Slice 85 of 155 | Field of view 240x240 mm
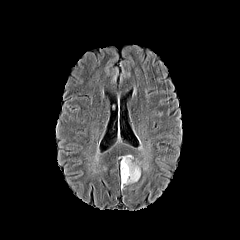
FLAIR MR.
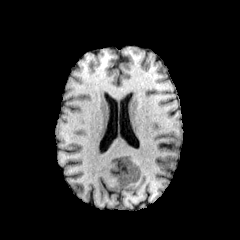
T1-weighted MR.
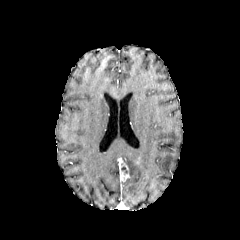
Same slice, post-contrast T1-weighted MR image.
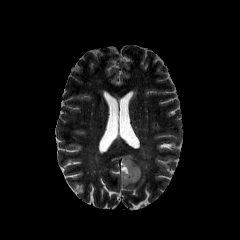
T2-weighted MR.
Edema — {"x1": 121, "y1": 155, "x2": 140, "y2": 188}.
Enhancing tumor — {"x1": 120, "y1": 160, "x2": 129, "y2": 186}.